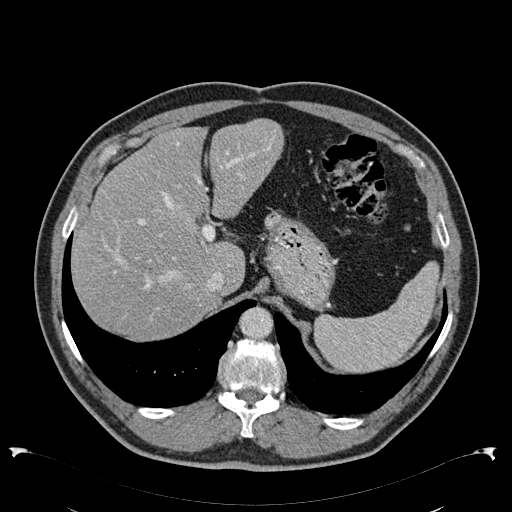 CT scan slice

2 liver regions are located at l=210, t=120, r=283, b=218; l=73, t=127, r=245, b=337.